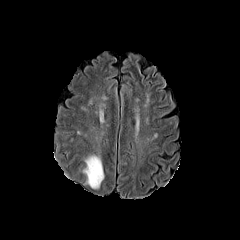
FLAIR magnetic resonance.
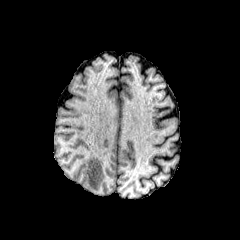
T1-weighted MR.
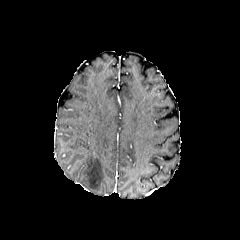
Post-contrast T1-weighted MRI.
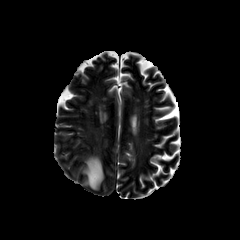
Same slice, T2-weighted MR.
Head
Edema = <bbox>84, 155, 103, 188</bbox>.